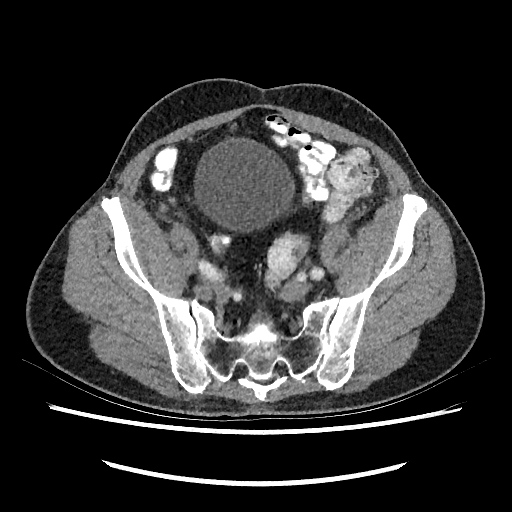
Image size 512x512, CT
<segmentation>
  <urinary_bladder>x1=194, y1=137, x2=294, y2=232</urinary_bladder>
</segmentation>